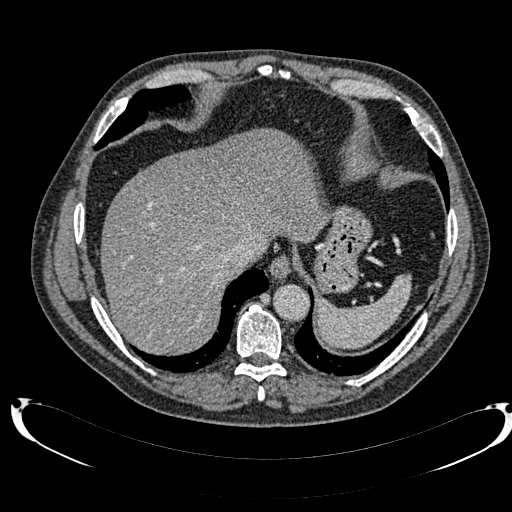

Abdomen; Image size 512x512; CT image
Annotated regions:
- liver: x1=102, y1=128, x2=327, y2=355
- hepatic lesion: x1=149, y1=139, x2=250, y2=222